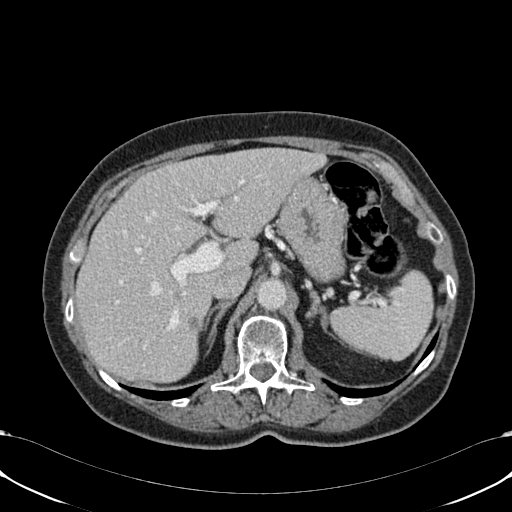

CT. Image size 512x512. Liver.
{"focal_liver_lesion": ["[x1=187, y1=317, x2=198, y2=328]"], "liver": ["[x1=75, y1=148, x2=325, y2=382]"]}